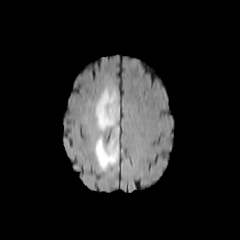
FLAIR magnetic resonance.
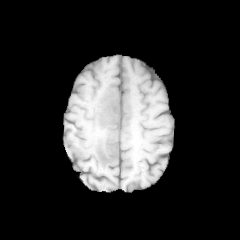
T1-weighted MRI.
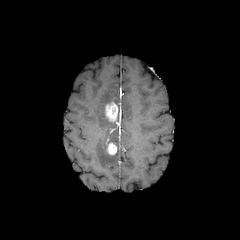
Same slice, post-contrast T1-weighted MR image.
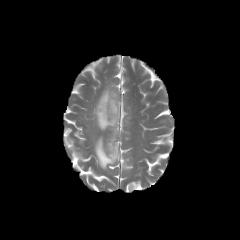
T2-weighted MR.
240x240 px; Head
Edema — 94, 87, 119, 171.
Enhancing tumor — 106, 143, 116, 155; 104, 100, 118, 123.